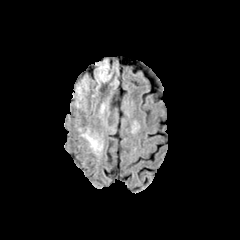
FLAIR magnetic resonance.
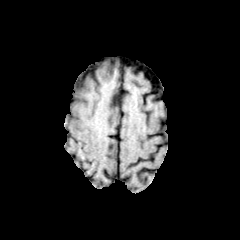
T1-weighted MR.
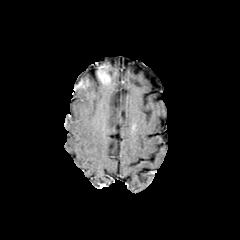
Post-contrast T1-weighted magnetic resonance of the same slice.
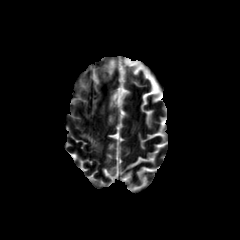
T2-weighted MRI of the same slice.
Image size 240x240
The edema appears at [81,133,102,154].